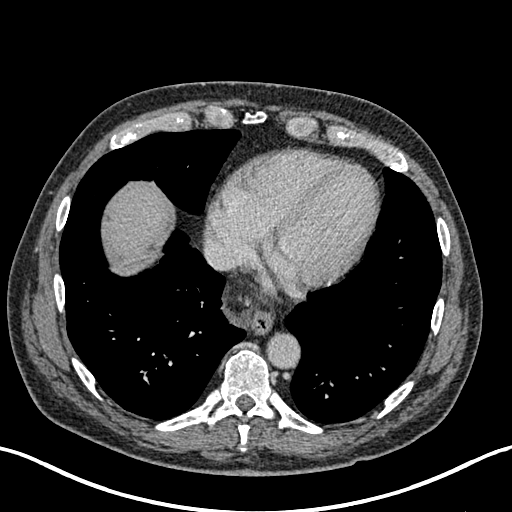 Image size 512x512, Computed tomography

Hepatic lesion at (x1=145, y1=242, x2=155, y2=254).
Liver at (x1=102, y1=182, x2=174, y2=270).